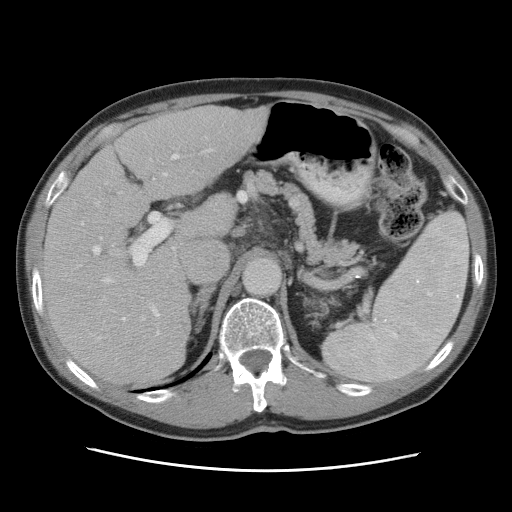

512x512; Computed tomography; Liver
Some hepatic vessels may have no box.
Hepatic vessel = box(156, 331, 159, 335); box(102, 297, 104, 300); box(95, 246, 99, 253); box(131, 213, 170, 264); box(96, 202, 98, 205); box(122, 318, 125, 320); box(99, 237, 101, 239); box(150, 305, 159, 317); box(171, 154, 178, 159); box(81, 222, 83, 225); box(102, 277, 112, 283); box(202, 148, 212, 153); box(204, 137, 207, 140).